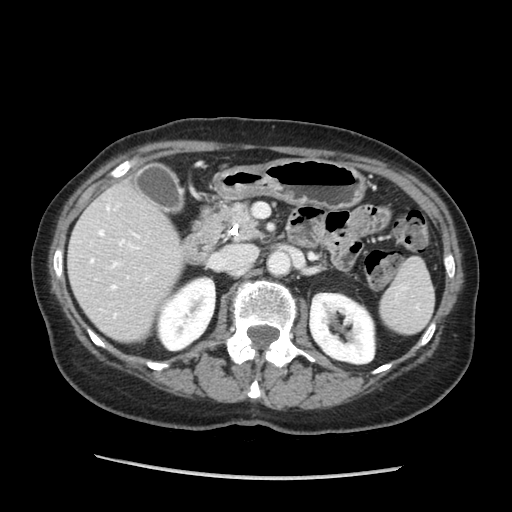 CT scan slice
The pancreas is located at left=220, top=203, right=261, bottom=239. The pancreatic tumor is located at left=225, top=205, right=248, bottom=222.